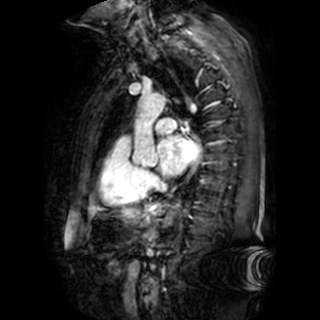

MRI slice, 320x320 px, Heart
The left atrium is at rect(157, 135, 200, 175).